Slice index 95, CT

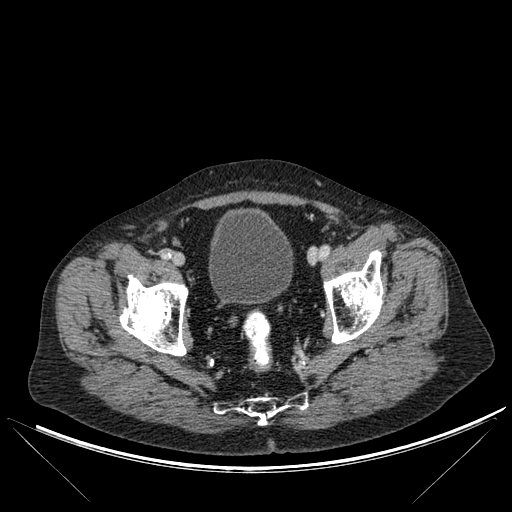 Urinary bladder at rect(209, 208, 293, 304).
Bone at rect(324, 250, 383, 343); rect(214, 398, 308, 425); rect(120, 275, 187, 355).